CT scan slice | Slice 58 of 427 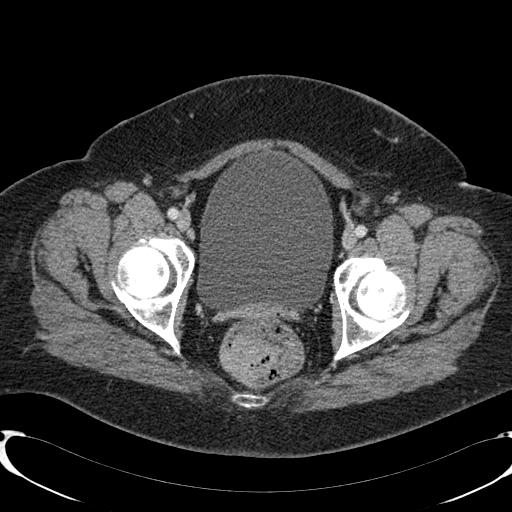
Segmented structures:
* urinary bladder: <bbox>197, 148, 332, 310</bbox>